FLAIR MR.
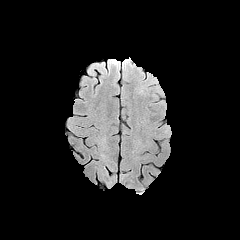
T1-weighted MR image.
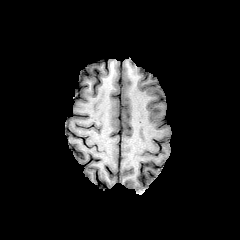
Post-contrast T1-weighted MRI.
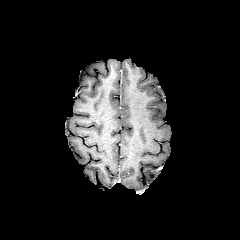
T2-weighted MRI.
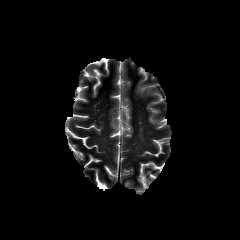
The edema appears at <box>139,83,151,93</box>.